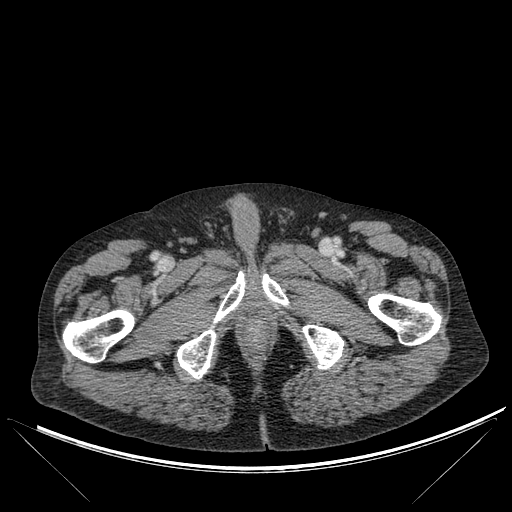

CT slice; 512x512 px
Bone at box(302, 325, 343, 369); box(368, 293, 441, 345); box(213, 271, 245, 324); box(62, 310, 134, 362); box(177, 325, 216, 378); box(262, 273, 288, 305).